240x240 px. Brain. Slice 58 of 155.
FLAIR magnetic resonance.
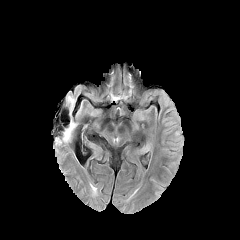
T1-weighted MRI.
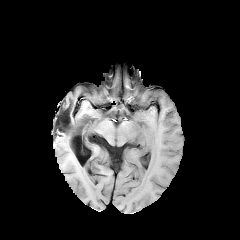
Post-contrast T1-weighted MRI.
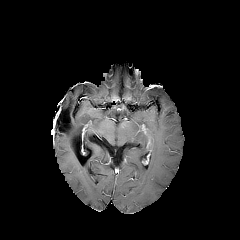
T2-weighted MR.
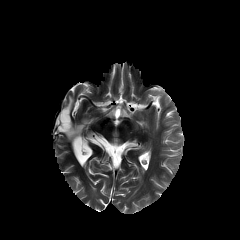
The edema is bounded by bbox=[62, 95, 77, 142].